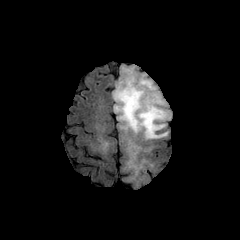
FLAIR MR.
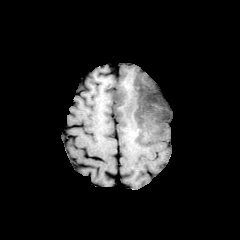
T1-weighted MR image.
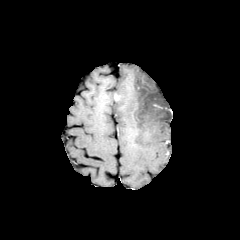
Post-contrast T1-weighted MR image of the same slice.
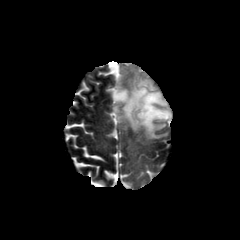
T2-weighted MR image of the same slice.
Brain
2 non-enhancing tumor core regions appear at 114,74,170,123; 114,100,125,111. The edema is bounded by 113,66,171,151.